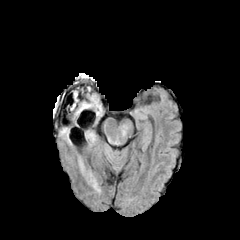
FLAIR MR image.
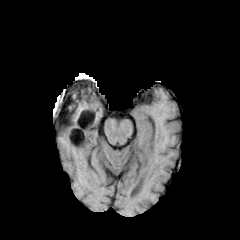
Same slice, T1-weighted MR.
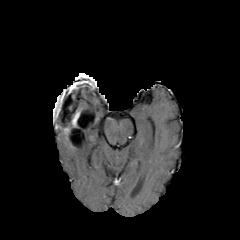
Post-contrast T1-weighted MRI of the same slice.
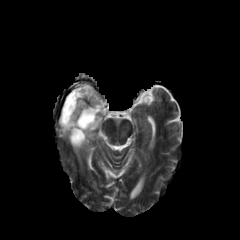
T2-weighted MRI.
3 edema regions are located at l=88, t=175, r=97, b=189; l=76, t=93, r=101, b=115; l=60, t=127, r=71, b=144.